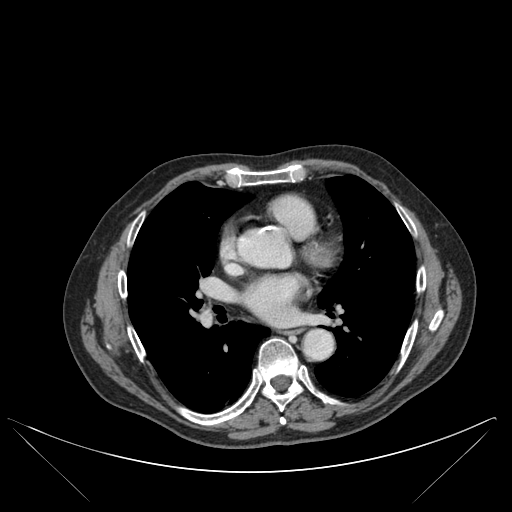

CT slice. Bone: x1=416, y1=267, x2=425, y2=291; x1=128, y1=327, x2=144, y2=360; x1=429, y1=310, x2=442, y2=330; x1=399, y1=208, x2=415, y2=230; x1=179, y1=338, x2=338, y2=424; x1=228, y1=166, x2=299, y2=185; x1=118, y1=271, x2=126, y2=297; x1=128, y1=213, x2=144, y2=243; x1=400, y1=321, x2=417, y2=366.
Lung: x1=127, y1=181, x2=270, y2=412; x1=314, y1=175, x2=415, y2=396.